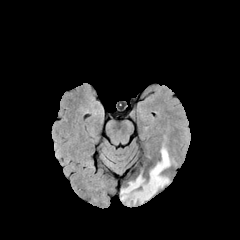
FLAIR MRI.
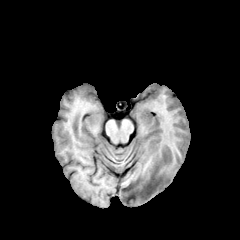
T1-weighted MR.
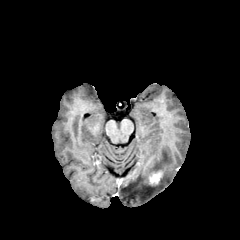
Post-contrast T1-weighted MR image.
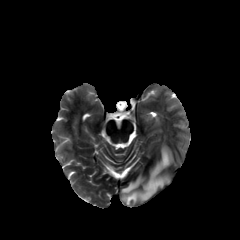
Same slice, T2-weighted MRI.
The enhancing tumor appears at x1=147 y1=170 x2=162 y2=186. 2 edema regions appear at x1=120 y1=173 x2=169 y2=203, x1=150 y1=147 x2=172 y2=173.